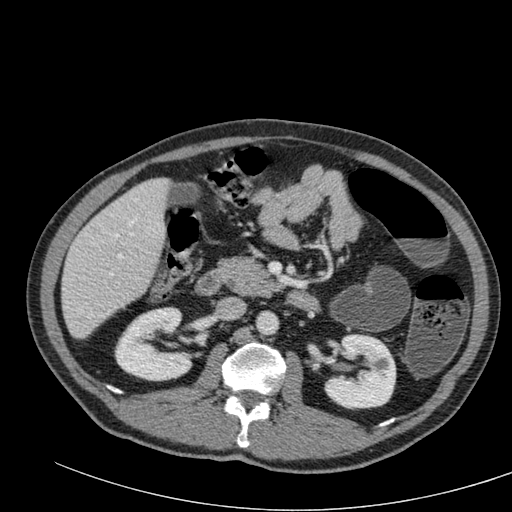
CT
<segmentation>
  <liver><box>62,179,167,337</box></liver>
  <kidney><box>116,308,190,380</box>, <box>325,335,395,407</box></kidney>
</segmentation>